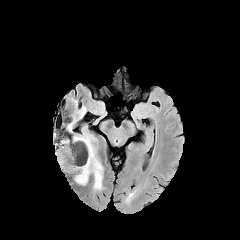
FLAIR MR image.
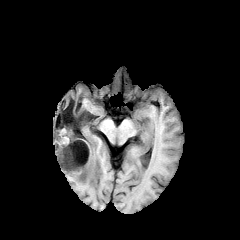
Same slice, T1-weighted MR image.
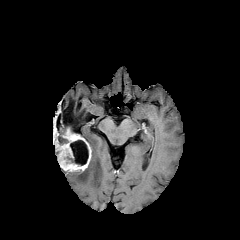
Post-contrast T1-weighted MR.
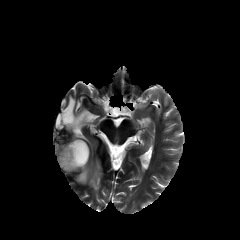
T2-weighted MR of the same slice.
<segmentation>
  <enhancing_tumor>left=55, top=128, right=91, bottom=171</enhancing_tumor>
  <edema>left=68, top=97, right=103, bottom=189</edema>
  <non-enhancing_tumor_core>left=54, top=118, right=77, bottom=145; left=68, top=140, right=88, bottom=165</non-enhancing_tumor_core>
</segmentation>